FLAIR MR image.
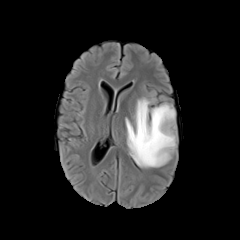
T1-weighted MR.
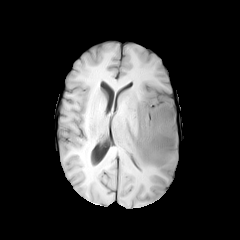
Post-contrast T1-weighted MR.
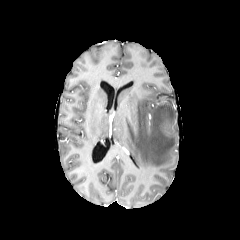
T2-weighted magnetic resonance.
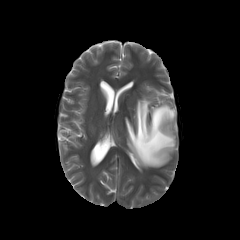
Annotated regions:
* edema: 124,89,178,169